Abdomen; Slice index 17; CT image; Image size 512x512; Field of view 388x388 mm 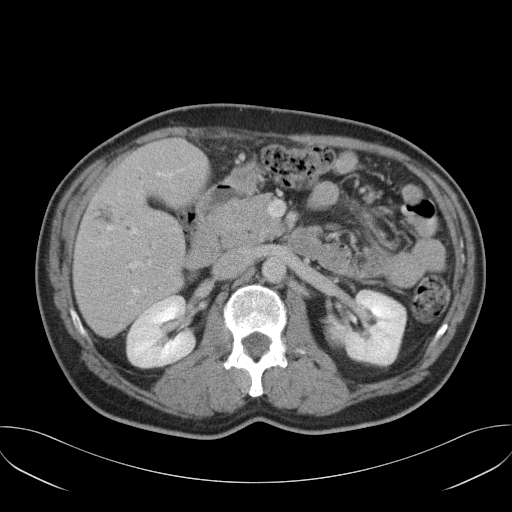 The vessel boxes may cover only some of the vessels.
Hepatic vessel: bounding box [148,260,150,263].